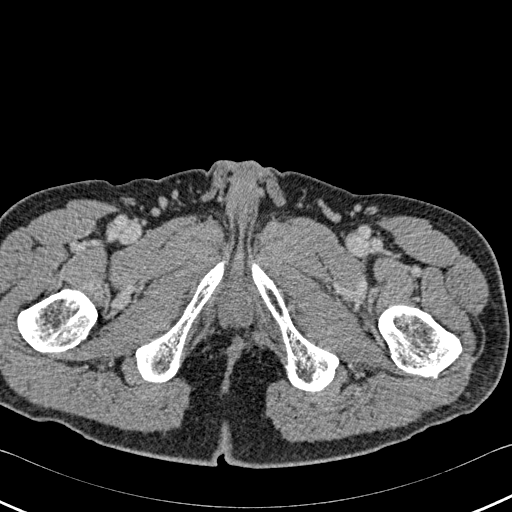 Computed tomography. 512x512 px.

Bone at rect(136, 261, 225, 382); rect(251, 263, 338, 391); rect(18, 289, 97, 351); rect(379, 306, 461, 377).